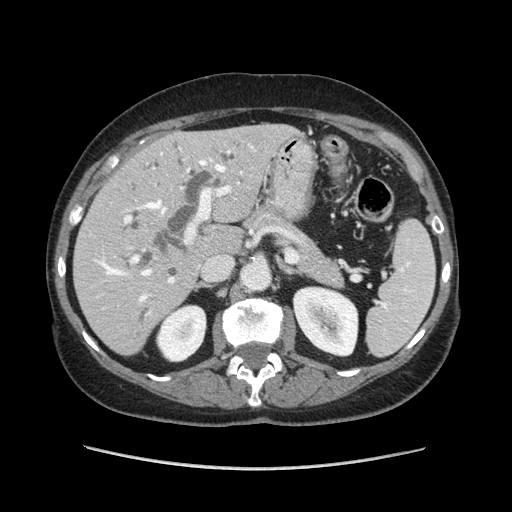
CT | Abdomen
<segmentation>
  <pancreas>[243, 199, 346, 290]</pancreas>
</segmentation>